Slice 56 of 90. CT scan slice. Image width 339 mm. Abdomen. 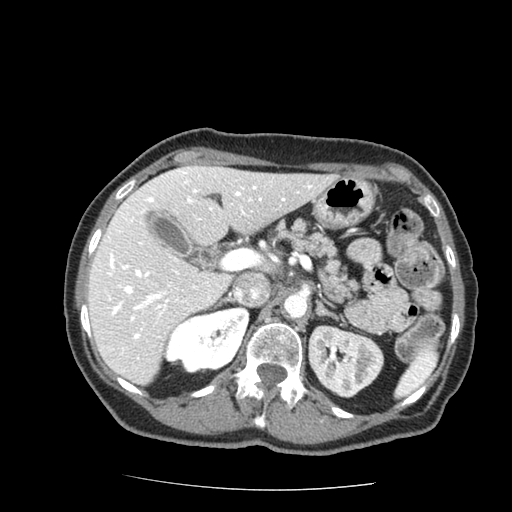

<segmentation>
  <pancreas>x1=273, y1=221, x2=359, y2=305</pancreas>
</segmentation>